FLAIR MRI.
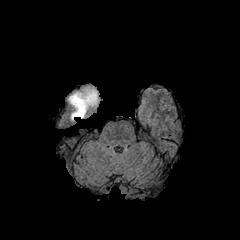
T1-weighted MR image.
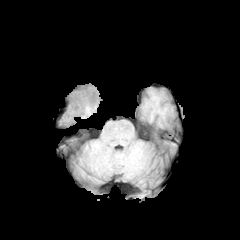
Post-contrast T1-weighted MR image.
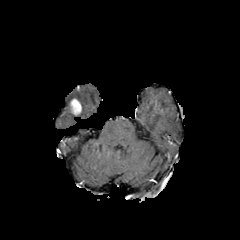
T2-weighted magnetic resonance.
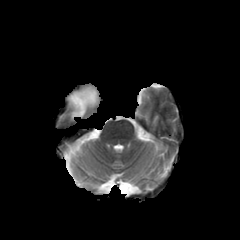
The edema is located at bbox=[68, 86, 99, 120]. The enhancing tumor appears at bbox=[70, 97, 81, 115].